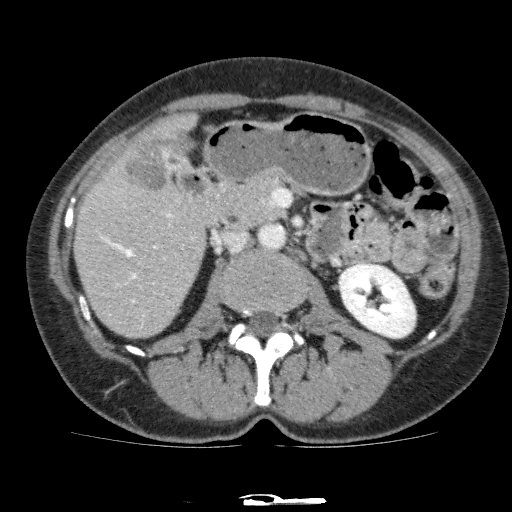 Computed tomography.
{
  "kidney": [
    "<bbox>339, 264, 415, 337</bbox>"
  ],
  "liver": [
    "<bbox>74, 113, 205, 338</bbox>"
  ],
  "liver_lesion": [
    "<bbox>120, 126, 194, 191</bbox>"
  ]
}